Slice 93/155; Head; 240x240
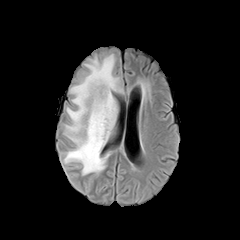
FLAIR MRI.
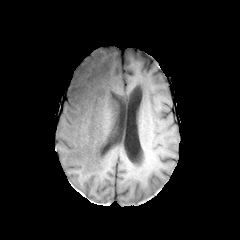
Same slice, T1-weighted magnetic resonance.
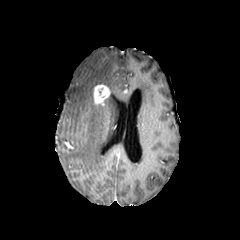
Post-contrast T1-weighted MR of the same slice.
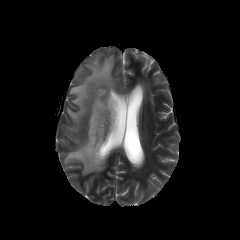
Same slice, T2-weighted MR image.
edema: x1=64, y1=54, x2=117, y2=174 | enhancing tumor: x1=94, y1=84, x2=110, y2=105